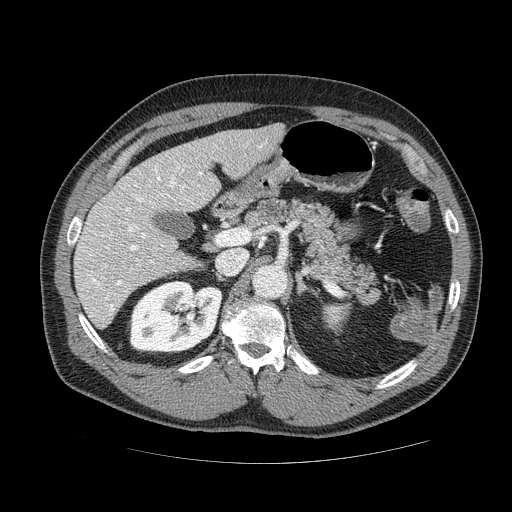 512x512 px | CT slice
{"pancreas": ["(left=244, top=197, right=382, bottom=307)"]}